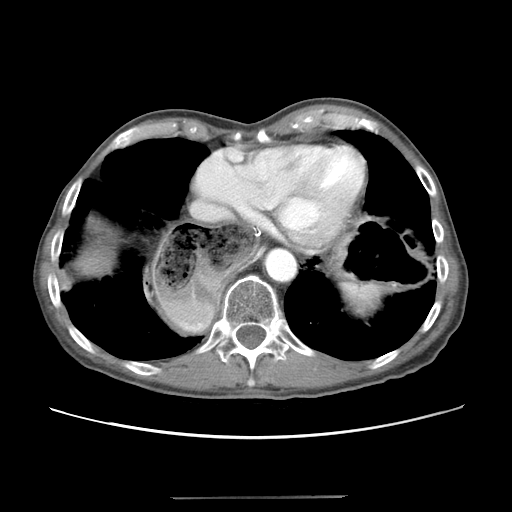 CT image
Colon tumor: bounding box 331,233,352,281.